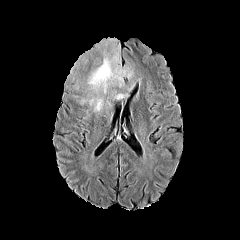
FLAIR magnetic resonance.
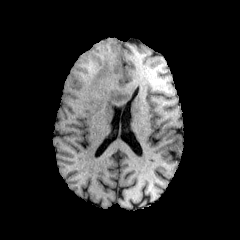
T1-weighted magnetic resonance.
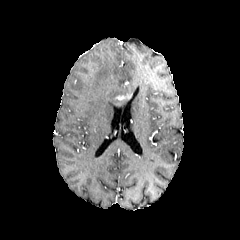
Same slice, post-contrast T1-weighted MR image.
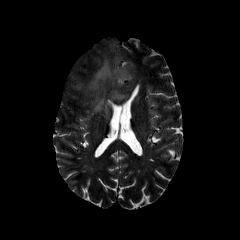
T2-weighted MRI.
The enhancing tumor lies within (115, 93, 133, 100). The edema appears at (81, 50, 135, 111).